512x512 px; CT image; Image width 382 mm; Slice 530 of 722
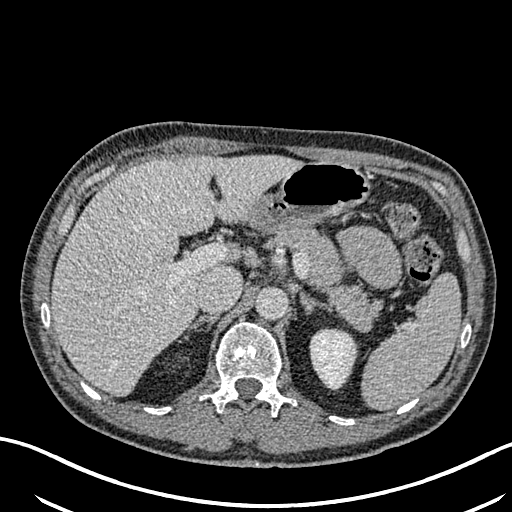
Kidney: x1=311, y1=330, x2=354, y2=388.
Liver: x1=52, y1=155, x2=300, y2=394.